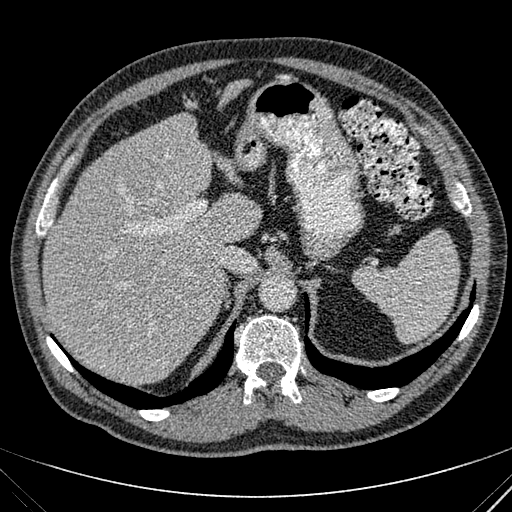
CT image
<segmentation>
  <liver>rect(218, 80, 252, 105); rect(44, 114, 260, 382); rect(218, 161, 241, 183)</liver>
</segmentation>